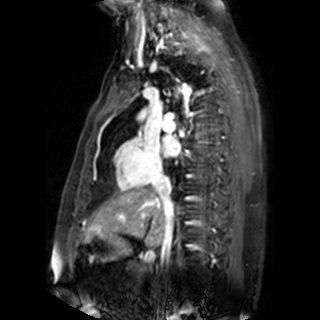
MRI slice
left_atrium:
  - 162,135,179,154